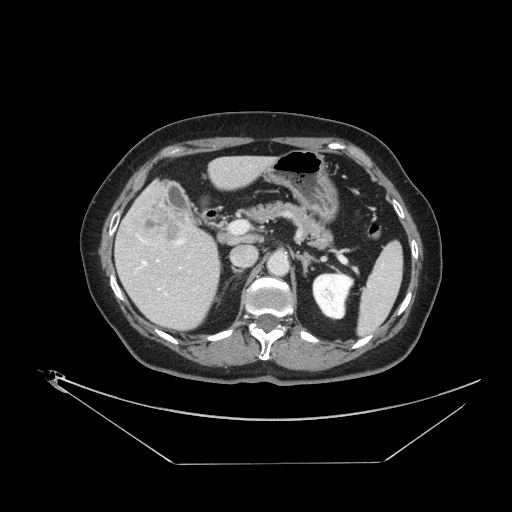

CT slice
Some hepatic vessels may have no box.
Findings:
- liver tumor: x1=139, y1=202, x2=185, y2=250
- hepatic vessel: x1=156, y1=259, x2=158, y2=262; x1=179, y1=266, x2=181, y2=268; x1=135, y1=260, x2=147, y2=273; x1=163, y1=292, x2=167, y2=295; x1=182, y1=239, x2=185, y2=243; x1=135, y1=233, x2=147, y2=243; x1=230, y1=222, x2=246, y2=233; x1=158, y1=288, x2=161, y2=289